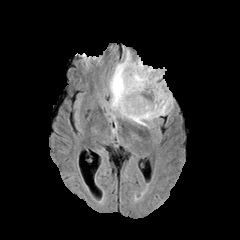
FLAIR MR image.
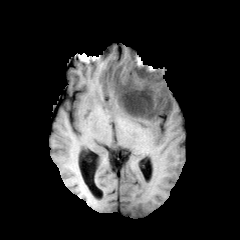
T1-weighted magnetic resonance of the same slice.
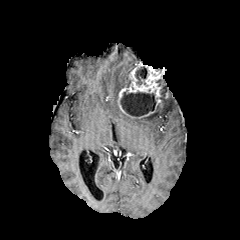
Post-contrast T1-weighted MRI of the same slice.
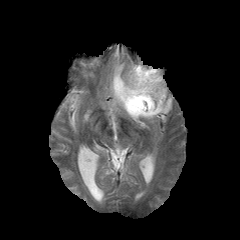
T2-weighted MRI of the same slice.
240x240 px. Head.
• edema: [126, 94, 172, 126], [108, 50, 135, 115]
• enhancing tumor: [116, 62, 163, 118]
• non-enhancing tumor core: [135, 67, 147, 84], [121, 92, 156, 114], [160, 86, 166, 105]